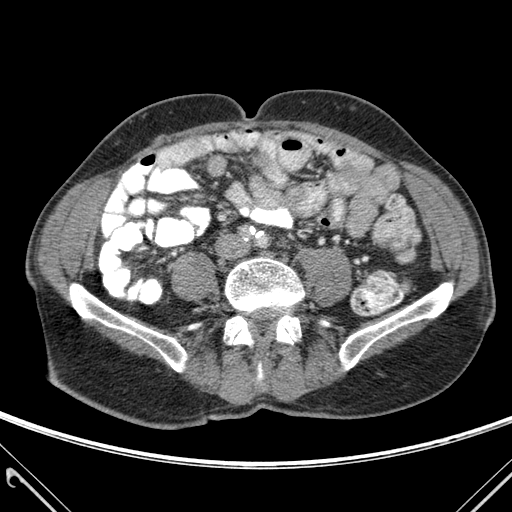 CT scan slice
5 bone regions appear at [70,284,186,371], [258,364,262,378], [224,316,252,344], [225,258,303,343], [339,283,452,369].